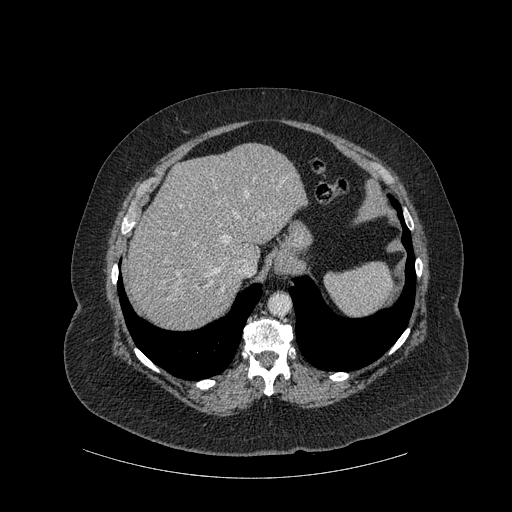

CT slice

{
  "bone": [
    "(x1=404, y1=209, x2=413, y2=225)",
    "(x1=135, y1=349, x2=158, y2=371)",
    "(x1=330, y1=372, x2=348, y2=380)",
    "(x1=111, y1=264, x2=118, y2=283)",
    "(x1=390, y1=329, x2=409, y2=353)",
    "(x1=415, y1=258, x2=422, y2=276)",
    "(x1=196, y1=380, x2=214, y2=389)",
    "(x1=243, y1=319, x2=294, y2=395)"
  ],
  "lung": [
    "(x1=289, y1=195, x2=415, y2=370)",
    "(x1=117, y1=277, x2=261, y2=379)"
  ],
  "liver": [
    "(x1=127, y1=143, x2=307, y2=330)"
  ]
}